FLAIR MRI.
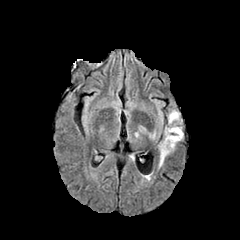
T1-weighted MRI.
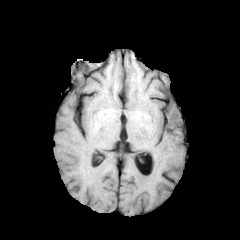
Post-contrast T1-weighted MR.
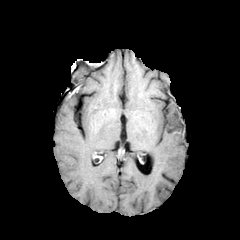
T2-weighted MR.
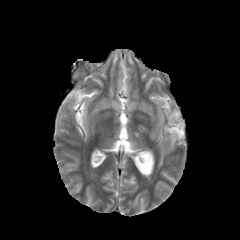
Head. 240x240.
edema: region(158, 110, 183, 167)